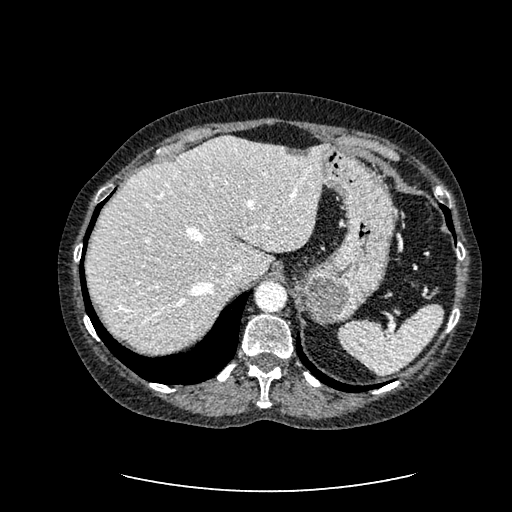
CT

The liver lesion is bounded by <bbox>284, 147, 311, 157</bbox>. The liver is at <bbox>86, 136, 331, 350</bbox>.